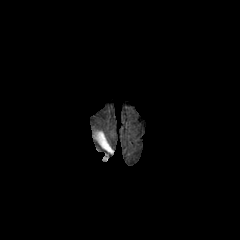
FLAIR MR image.
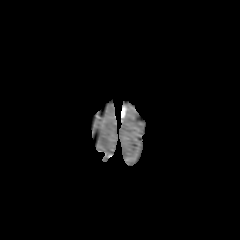
T1-weighted MRI.
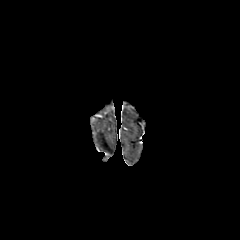
Post-contrast T1-weighted magnetic resonance.
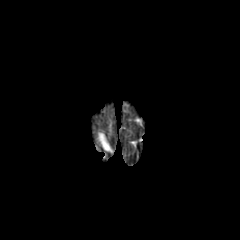
T2-weighted MRI.
240x240, Brain
edema: 97 132 113 153